Head; Slice 56 of 155
FLAIR MR image.
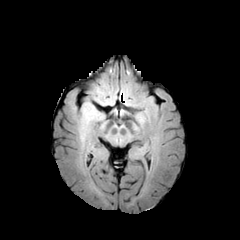
T1-weighted MR image.
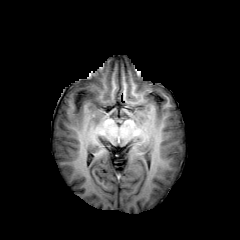
Post-contrast T1-weighted MR.
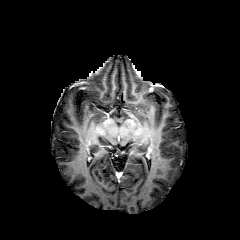
T2-weighted magnetic resonance.
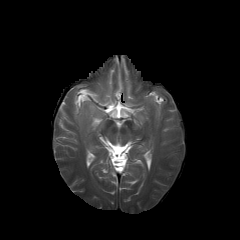
Findings:
• edema: bbox=[80, 100, 104, 131]; bbox=[135, 112, 145, 123]; bbox=[90, 90, 101, 101]